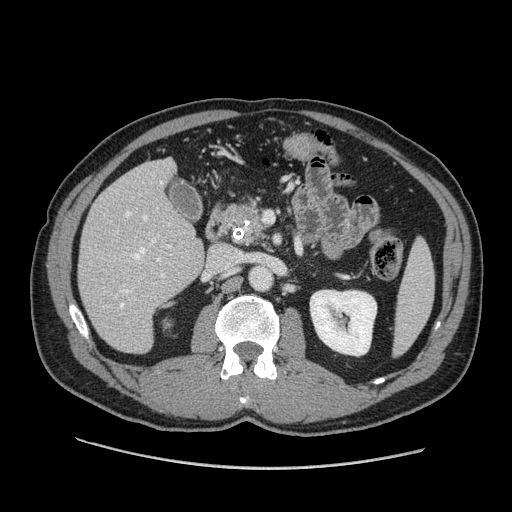

CT image
<segmentation>
  <pancreas>{"x1": 229, "y1": 201, "x2": 267, "y2": 247}</pancreas>
  <pancreatic_tumor>{"x1": 236, "y1": 207, "x2": 257, "y2": 221}</pancreatic_tumor>
</segmentation>